Field of view 434 mm wide, 1.00 mm slice spacing. Computed tomography. Slice 354 of 605.
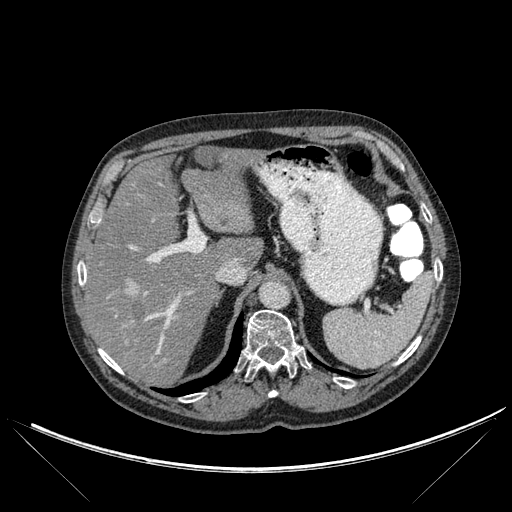

Lung: bounding box left=157, top=314, right=242, bottom=396.
Bone: bounding box left=180, top=393, right=204, bottom=402; left=396, top=336, right=420, bottom=364; left=333, top=377, right=354, bottom=388; left=421, top=204, right=431, bottom=221; left=239, top=310, right=310, bottom=374; left=268, top=390, right=277, bottom=397; left=77, top=262, right=85, bottom=284; left=98, top=349, right=123, bottom=373; left=434, top=259, right=442, bottom=280.
Liver: bounding box left=85, top=157, right=263, bottom=387; left=182, top=147, right=261, bottom=233.
Focal liver lesion: bounding box left=197, top=147, right=209, bottom=164; left=133, top=303, right=144, bottom=322.